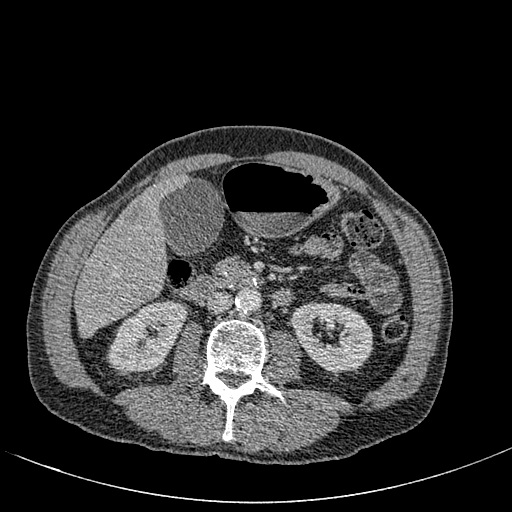
CT slice. Abdomen.
The hepatic lesion lies within [124,200,150,225]. The liver is at [75,175,188,337]. 2 kidney regions appear at [108,301,186,371], [291,299,372,372].